512x512 px; Abdomen; Image width 400 mm; CT; Slice index 385
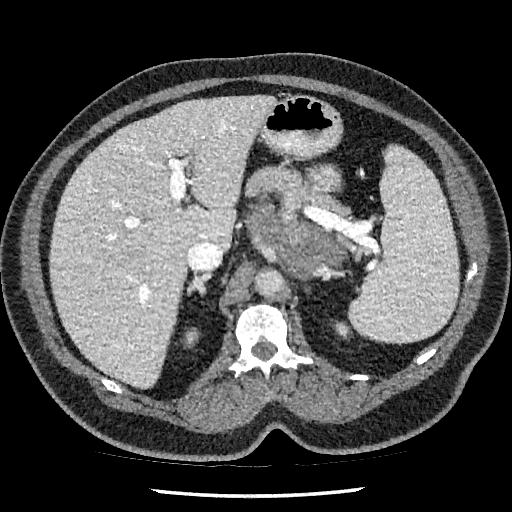

The liver is at 50,97,273,386.